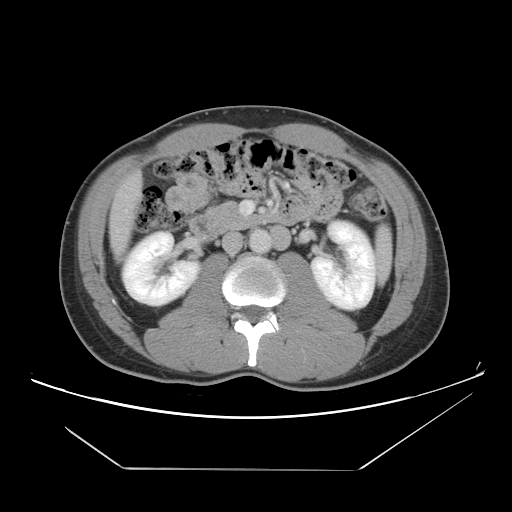
Liver, CT

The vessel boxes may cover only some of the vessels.
<segmentation>
  <hepatic_vessel>126,210,127,211</hepatic_vessel>
</segmentation>